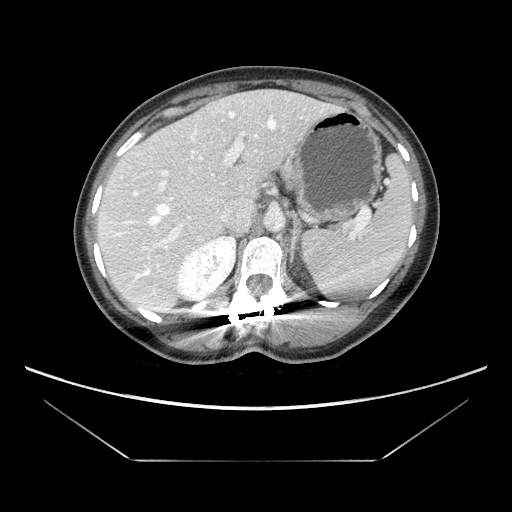

Liver | CT scan slice
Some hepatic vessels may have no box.
Segmented structures:
- hepatic vessel: {"x1": 240, "y1": 133, "x2": 242, "y2": 135}, {"x1": 162, "y1": 171, "x2": 166, "y2": 175}, {"x1": 142, "y1": 246, "x2": 151, "y2": 250}, {"x1": 191, "y1": 150, "x2": 200, "y2": 157}, {"x1": 219, "y1": 208, "x2": 229, "y2": 221}, {"x1": 246, "y1": 202, "x2": 250, "y2": 209}, {"x1": 211, "y1": 173, "x2": 214, "y2": 176}, {"x1": 238, "y1": 213, "x2": 247, "y2": 218}, {"x1": 150, "y1": 204, "x2": 168, "y2": 223}, {"x1": 224, "y1": 139, "x2": 243, "y2": 166}, {"x1": 145, "y1": 265, "x2": 148, "y2": 267}, {"x1": 161, "y1": 182, "x2": 164, "y2": 187}, {"x1": 152, "y1": 216, "x2": 191, "y2": 248}